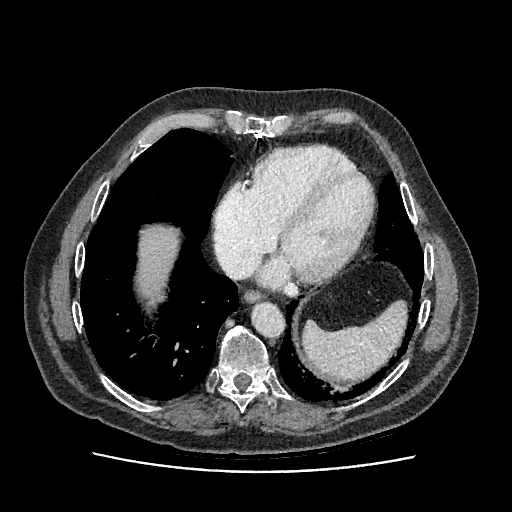

Liver | CT scan slice | 512x512 px
liver:
  - {"x1": 137, "y1": 225, "x2": 177, "y2": 298}